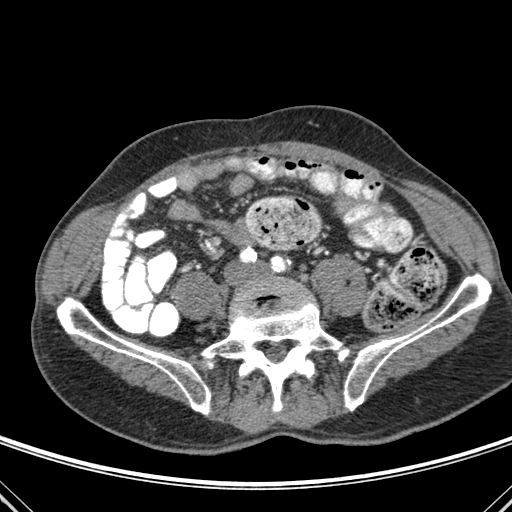

CT scan slice.
3 bone regions are located at (343,274,491,410), (57,297,210,414), (196,281,349,411).